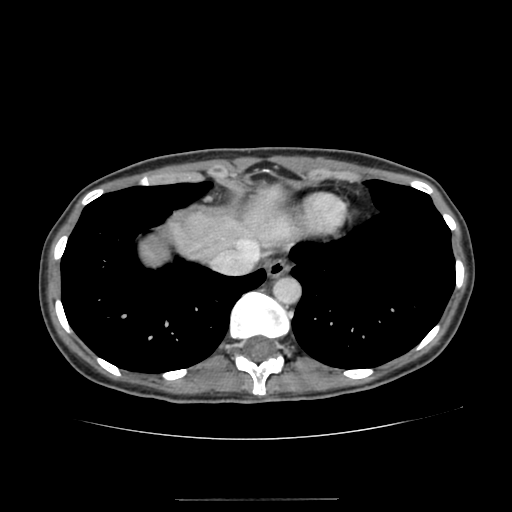

CT scan slice. 2 liver regions are located at [x1=169, y1=186, x2=291, y2=262], [x1=148, y1=248, x2=156, y2=256].